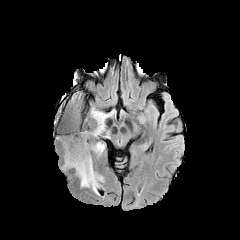
FLAIR MR image.
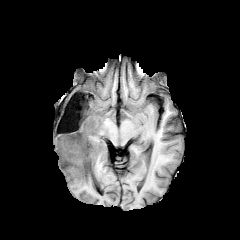
T1-weighted MR.
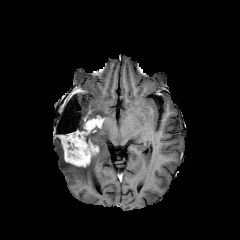
Same slice, post-contrast T1-weighted magnetic resonance.
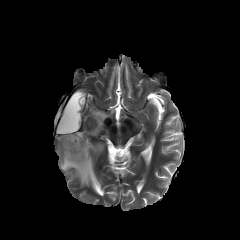
T2-weighted MR image of the same slice.
Brain.
Edema = x1=61 y1=120 x2=109 y2=194, x1=90 y1=107 x2=115 y2=119.
Enhancing tumor = x1=64 y1=131 x2=98 y2=166, x1=88 y1=115 x2=104 y2=129.
Non-enhancing tumor core = x1=70 y1=95 x2=78 y2=117, x1=60 y1=134 x2=77 y2=151, x1=79 y1=124 x2=101 y2=144.